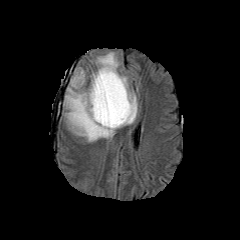
FLAIR MR image.
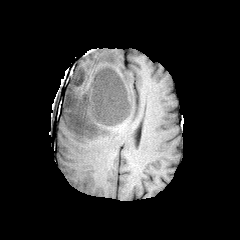
T1-weighted MR.
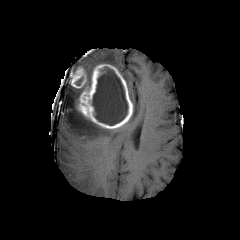
Post-contrast T1-weighted MR image.
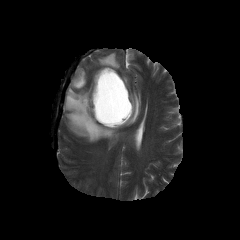
T2-weighted MR image.
Head
The non-enhancing tumor core is at box(92, 69, 128, 125). The enhancing tumor is at box(70, 64, 133, 129). 3 edema regions appear at box(63, 83, 115, 142); box(120, 74, 138, 127); box(90, 52, 120, 69).